Head; Image size 240x240
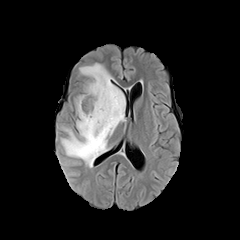
FLAIR MR.
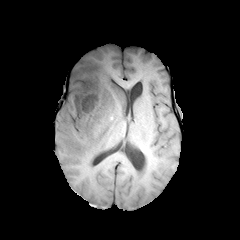
Same slice, T1-weighted MR.
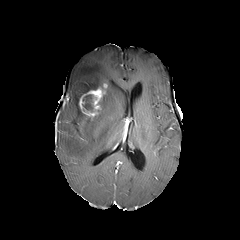
Post-contrast T1-weighted MR.
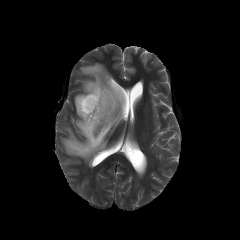
T2-weighted MRI.
enhancing tumor: (78, 83, 106, 117) | edema: (60, 63, 126, 167) | non-enhancing tumor core: (84, 82, 104, 93), (76, 94, 97, 123), (99, 93, 105, 109), (82, 94, 93, 111)